Computed tomography; Image size 512x512

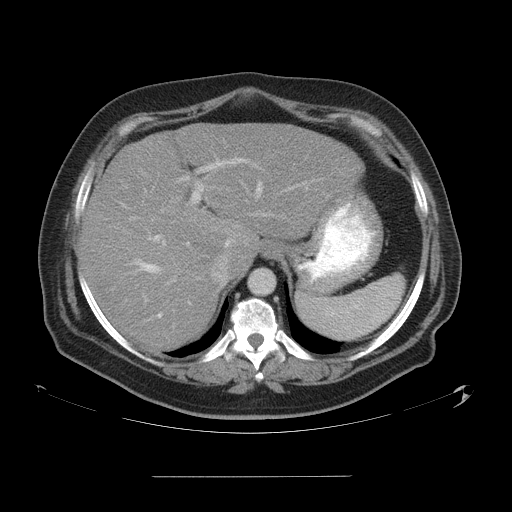

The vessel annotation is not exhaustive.
<segmentation>
  <hepatic_vessel><box>252,213,263,215</box>, <box>197,158,247,172</box>, <box>256,182,261,197</box>, <box>129,217,136,219</box>, <box>192,181,203,202</box>, <box>122,204,128,208</box>, <box>181,176,189,179</box>, <box>186,243,188,244</box>, <box>131,259,159,272</box>, <box>287,185,299,189</box>, <box>148,235,165,245</box>, <box>188,302,189,304</box>, <box>158,313,161,317</box>, <box>144,296,147,301</box>, <box>225,241,229,246</box></hepatic_vessel>
</segmentation>